Slice 473/896, CT image

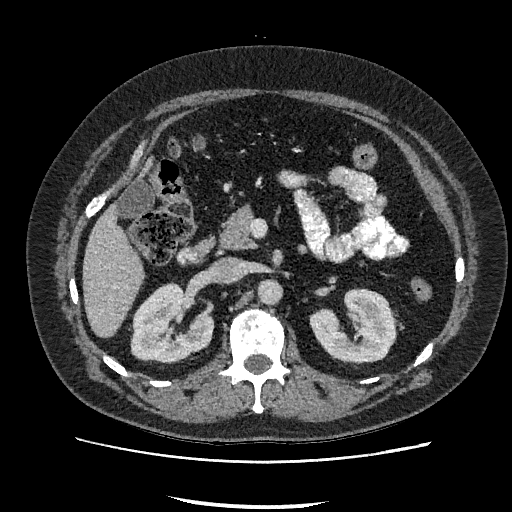
Kidney = x1=311 y1=290 x2=394 y2=361, x1=132 y1=285 x2=212 y2=361.
Liver = x1=142 y1=160 x2=151 y2=174, x1=83 y1=205 x2=143 y2=336.